FLAIR magnetic resonance.
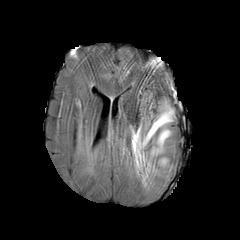
T1-weighted MRI.
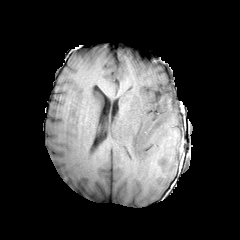
Post-contrast T1-weighted MR image.
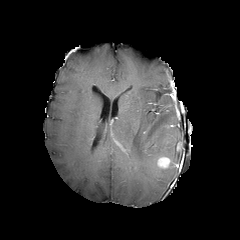
T2-weighted MR image.
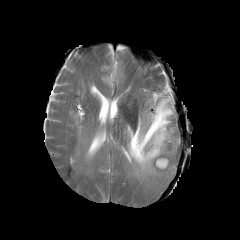
Image size 240x240.
The edema lies within l=123, t=98, r=175, b=181. The enhancing tumor is bounded by l=158, t=157, r=168, b=167.